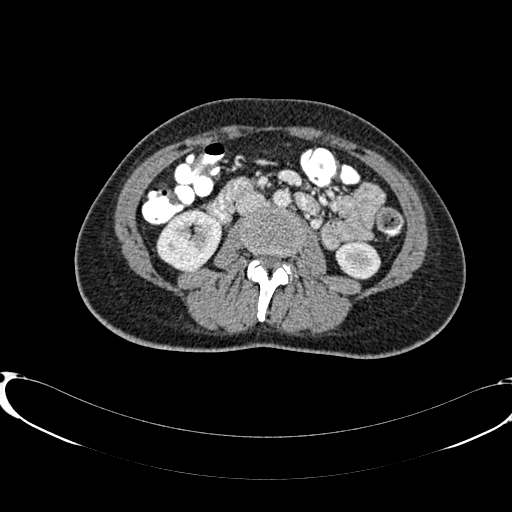 CT
kidney:
  - left=158, top=212, right=220, bottom=269
  - left=337, top=243, right=379, bottom=277